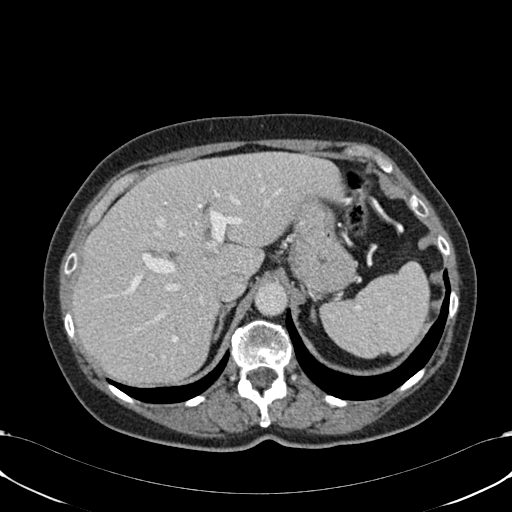

Computed tomography.

liver: 72 153 340 383